Field of view 386 mm wide, 1.50 mm slice spacing. Image size 512x512. CT slice.
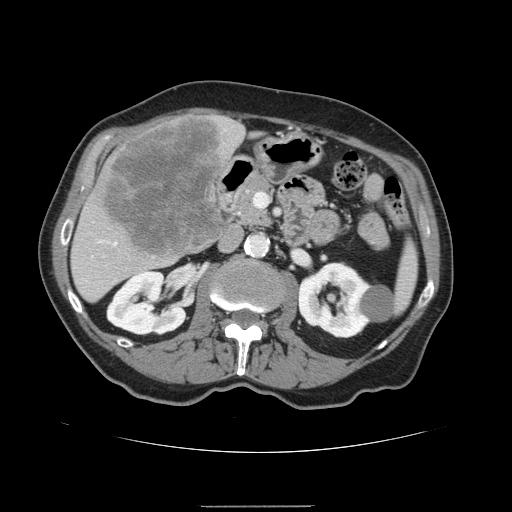

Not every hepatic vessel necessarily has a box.
liver tumor: l=104, t=117, r=228, b=257 | hepatic vessel: l=114, t=242, r=116, b=244